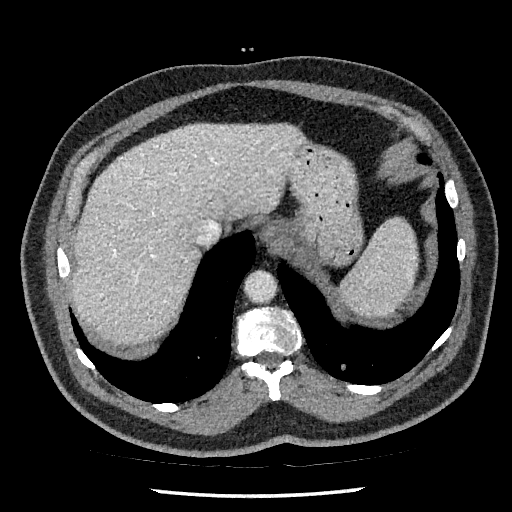
CT image; Image size 512x512
The liver lies within [72, 125, 303, 344].